Brain
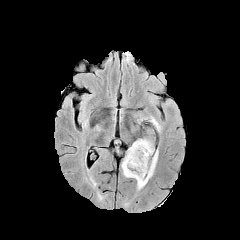
FLAIR magnetic resonance.
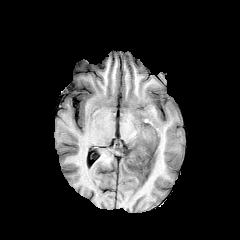
Same slice, T1-weighted MR.
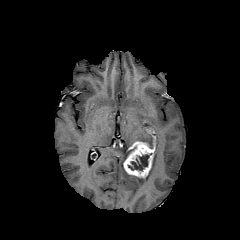
Post-contrast T1-weighted MRI.
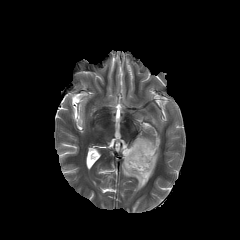
T2-weighted MR image.
Enhancing tumor: [123,141,155,177].
Non-enhancing tumor core: [127,153,153,171].
Edema: [121,147,158,189], [137,116,162,132], [133,138,153,143].